Brain.
FLAIR MRI.
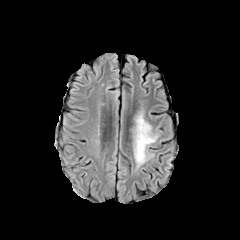
T1-weighted MR image.
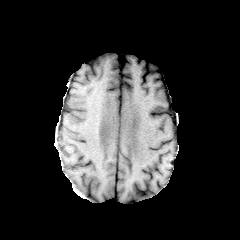
Post-contrast T1-weighted magnetic resonance.
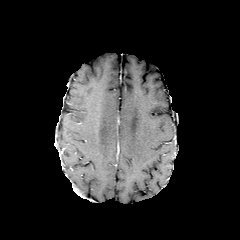
T2-weighted MR image.
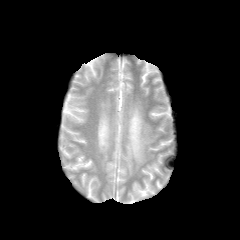
Edema = x1=132 y1=113 x2=158 y2=167.